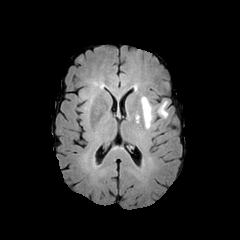
FLAIR MRI.
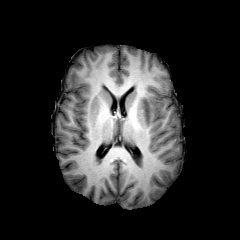
T1-weighted magnetic resonance.
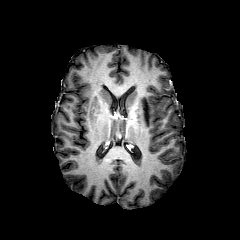
Same slice, post-contrast T1-weighted MR image.
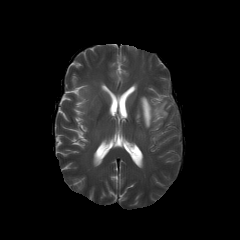
Same slice, T2-weighted MR.
Head.
The edema is bounded by box=[136, 96, 167, 129].